CT scan slice | 512x512 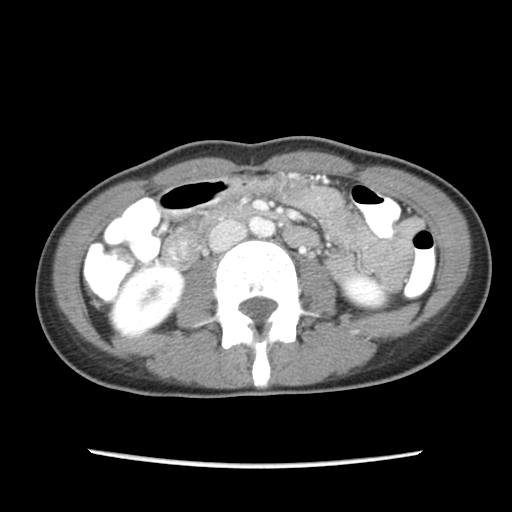

{
  "colon_tumor": [
    "[111, 250, 130, 261]"
  ]
}